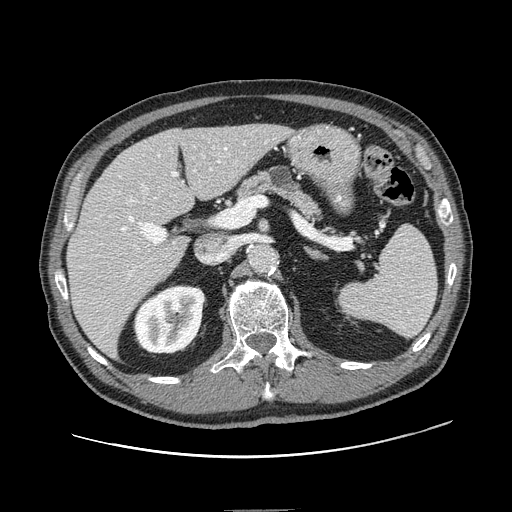 CT scan slice, Abdomen, 512x512
The pancreatic tumor is located at [269,166,292,190]. The pancreas lies within [234,164,328,227].